512x512. CT.
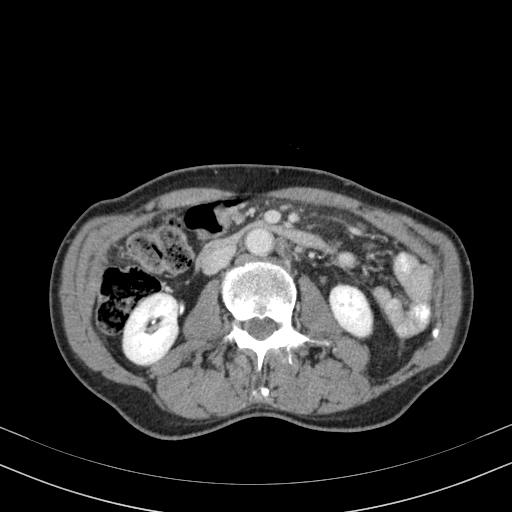
* kidney: 123:294:177:364, 330:286:371:335